Brain. Image width 240 mm.
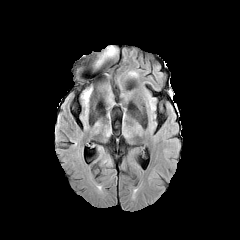
FLAIR magnetic resonance.
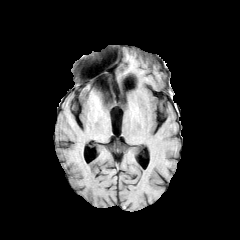
T1-weighted MRI.
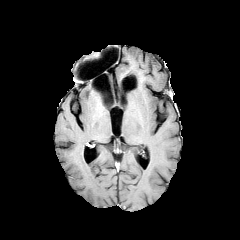
Post-contrast T1-weighted magnetic resonance of the same slice.
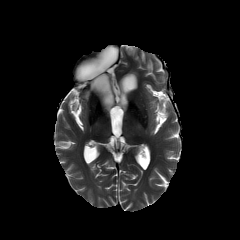
Same slice, T2-weighted MR.
edema:
  - <bbox>102, 90, 113, 107</bbox>
  - <bbox>103, 46, 116, 57</bbox>